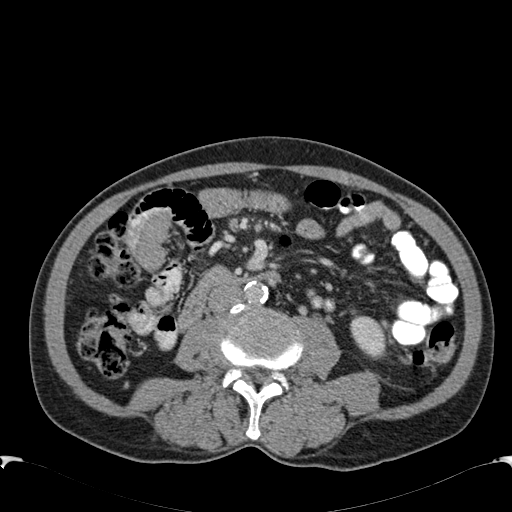
CT scan slice
kidney: (left=353, top=317, right=384, bottom=356)